Computed tomography.
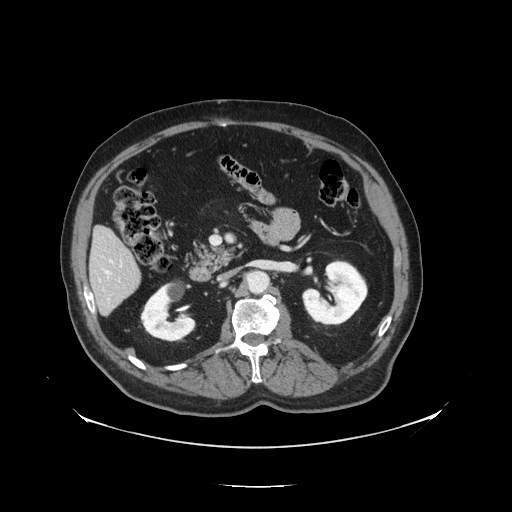 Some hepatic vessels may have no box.
{"hepatic_vessel": ["box=[105, 271, 111, 278]", "box=[120, 261, 122, 267]", "box=[109, 260, 112, 262]"]}